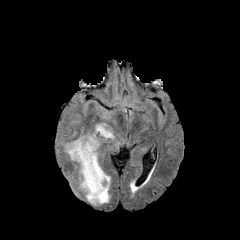
FLAIR magnetic resonance.
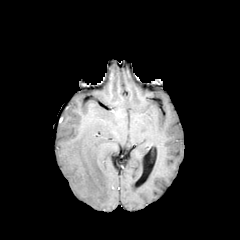
Same slice, T1-weighted MR image.
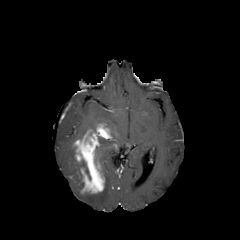
Post-contrast T1-weighted MR image of the same slice.
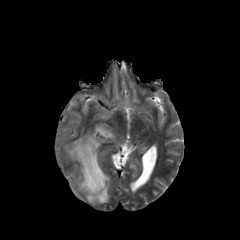
T2-weighted MRI.
Head; Image size 240x240
Findings:
• enhancing tumor: <bbox>74, 123, 112, 193</bbox>
• edema: <bbox>103, 111, 111, 119</bbox>, <bbox>83, 168, 110, 205</bbox>, <bbox>63, 140, 83, 190</bbox>
• non-enhancing tumor core: <bbox>79, 160, 90, 179</bbox>